FLAIR magnetic resonance.
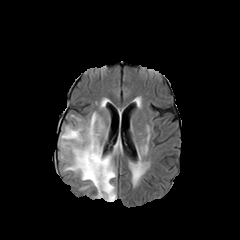
T1-weighted MR image.
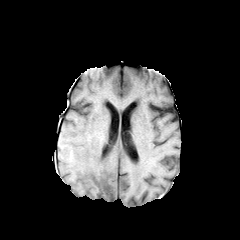
Post-contrast T1-weighted magnetic resonance.
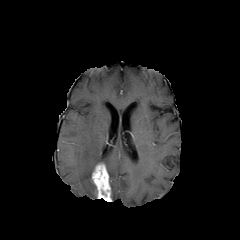
T2-weighted MR.
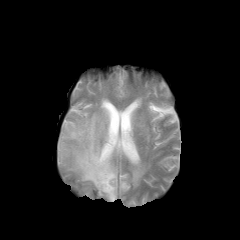
4 edema regions appear at <bbox>133, 166, 142, 180</bbox>, <bbox>100, 98, 108, 108</bbox>, <bbox>58, 112, 121, 188</bbox>, <bbox>111, 182, 116, 201</bbox>. The enhancing tumor is at <bbox>92, 163, 111, 201</bbox>.